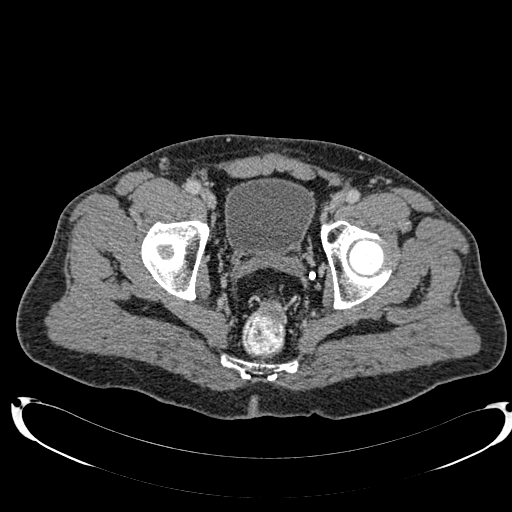 Lower abdomen | CT image
Segmented structures:
• urinary bladder: [224, 178, 315, 264]